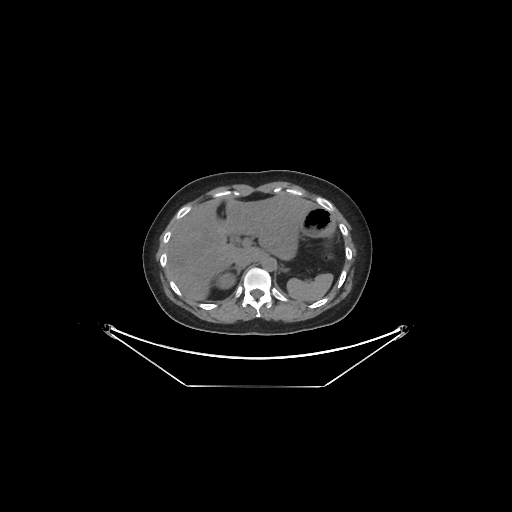

Computed tomography | Abdomen
The kidney is at bbox=[220, 274, 234, 287]. 2 liver regions appear at bbox=[330, 214, 343, 232]; bbox=[165, 193, 318, 299].